Lower abdomen | CT
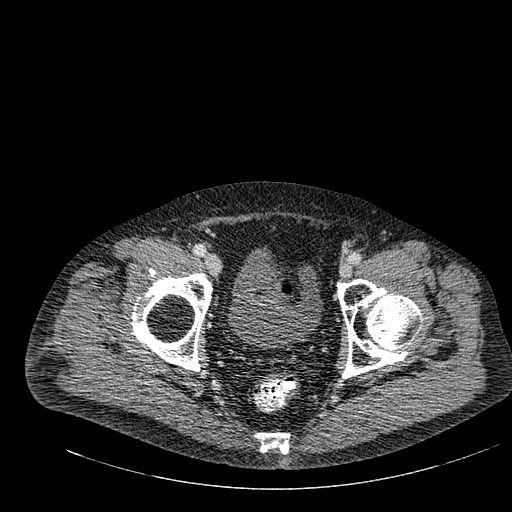

The urinary bladder lies within region(228, 246, 321, 348).